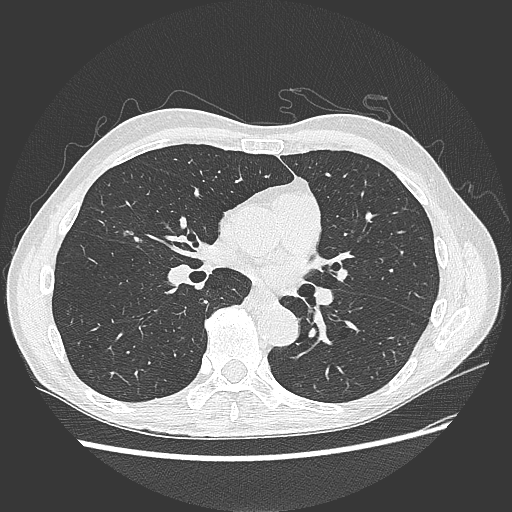

CT image
{
  "lung_tumor": [
    "(123, 230, 142, 242)"
  ]
}